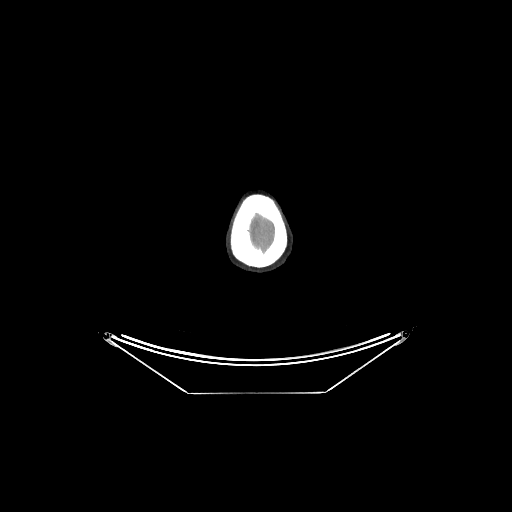 CT slice, Head
brain:
  - x1=247, y1=213, x2=274, y2=253